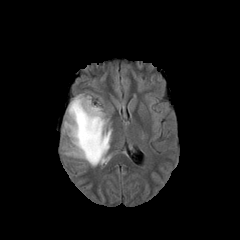
FLAIR MRI.
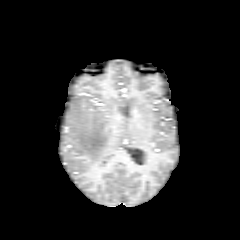
Same slice, T1-weighted magnetic resonance.
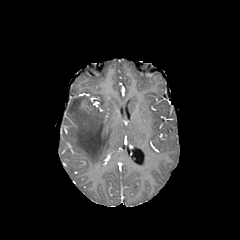
Post-contrast T1-weighted MRI.
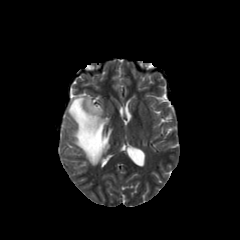
T2-weighted MR image.
{"edema": ["(64, 95, 111, 165)"]}